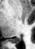 MRI; 35x49

{
  "posterior_hippocampus": [
    "x1=12, y1=38, x2=20, y2=43"
  ]
}